Head, Slice 78/155
FLAIR magnetic resonance.
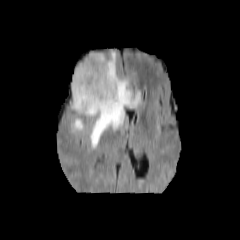
T1-weighted MR.
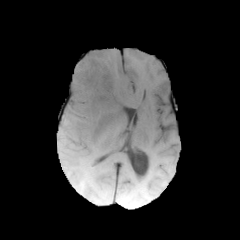
Post-contrast T1-weighted magnetic resonance.
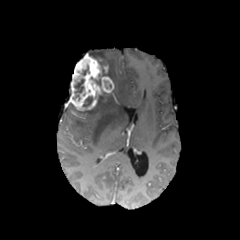
T2-weighted MRI.
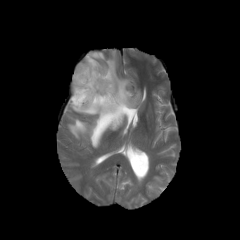
non-enhancing_tumor_core:
  - [73,79,84,98]
  - [83,97,91,106]
  - [79,51,115,113]
edema:
  - [81,51,141,147]
  - [69,117,85,135]
enhancing_tumor:
  - [68,52,114,111]